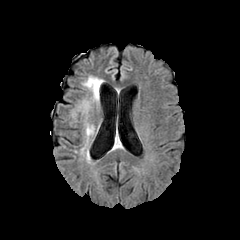
FLAIR MR image.
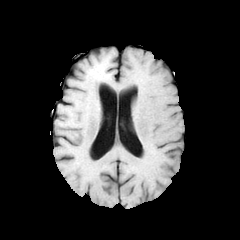
T1-weighted MRI of the same slice.
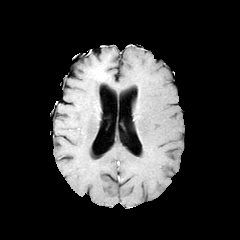
Same slice, post-contrast T1-weighted MRI.
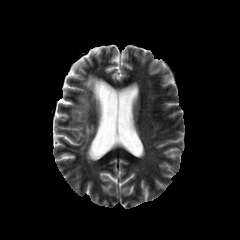
Same slice, T2-weighted MRI.
The edema is bounded by box(77, 74, 104, 159).